FLAIR magnetic resonance.
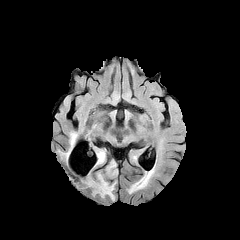
T1-weighted MRI.
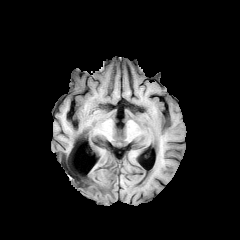
Post-contrast T1-weighted MR image.
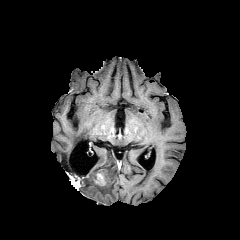
T2-weighted MR.
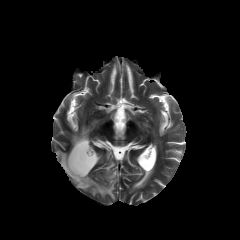
Brain.
The non-enhancing tumor core appears at <box>74,174,91,184</box>. 5 edema regions appear at <box>95,148,105,164</box>, <box>138,171,153,183</box>, <box>84,160,117,198</box>, <box>71,131,79,146</box>, <box>59,147,71,162</box>.